CT image
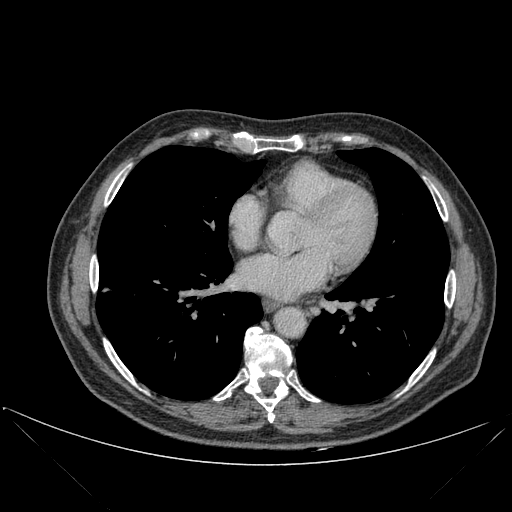

Bone at 253:135:301:152, 104:170:124:205, 404:351:435:390, 431:186:447:220, 103:339:136:386, 444:270:455:307, 213:327:292:423, 89:255:98:291, 297:388:319:401.
Lung at 296:148:449:403, 96:146:265:400.